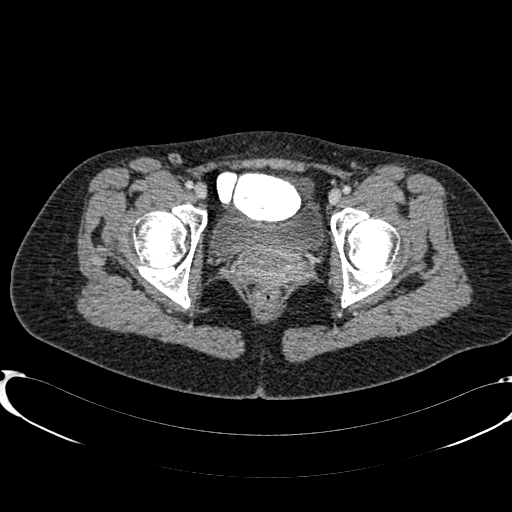

Lower abdomen. CT image. The urinary bladder is bounded by x1=215, y1=199, x2=321, y2=253.